Magnetic resonance. Slice index 7. 33x44 px.
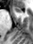 Annotated regions:
• anterior hippocampus: x1=14 y1=6 x2=21 y2=12